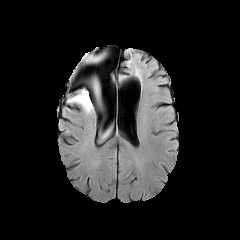
FLAIR MRI.
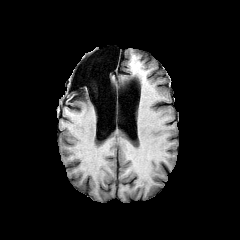
T1-weighted MRI.
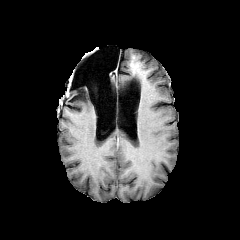
Same slice, post-contrast T1-weighted magnetic resonance.
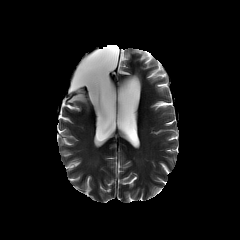
T2-weighted MR.
Brain | Image size 240x240
<segmentation>
  <edema>[90,54,103,61], [68,90,93,114], [92,90,99,102]</edema>
  <non-enhancing_tumor_core>[84,54,94,61], [92,80,98,90]</non-enhancing_tumor_core>
</segmentation>